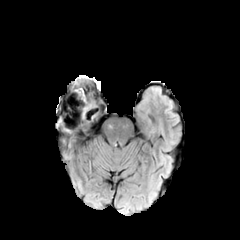
FLAIR MR.
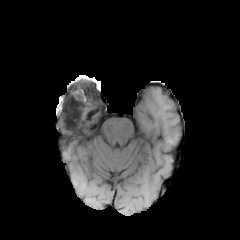
Same slice, T1-weighted MR image.
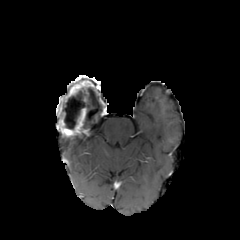
Post-contrast T1-weighted MR image.
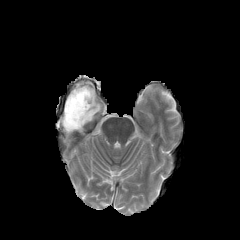
T2-weighted magnetic resonance of the same slice.
Head.
Segmented structures:
- non-enhancing tumor core: region(62, 119, 78, 133)
- enhancing tumor: region(58, 118, 69, 132)